CT scan slice
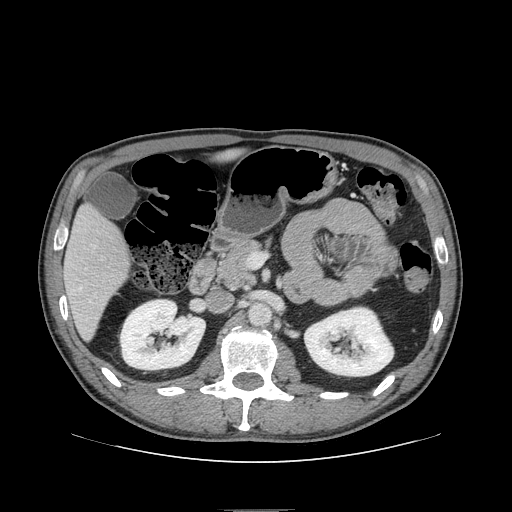 pancreas:
  - bbox(220, 241, 263, 285)